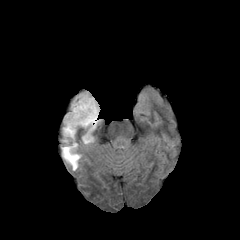
FLAIR MR.
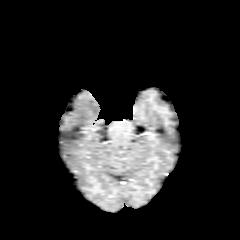
T1-weighted MR image.
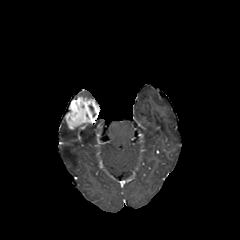
Post-contrast T1-weighted MR image.
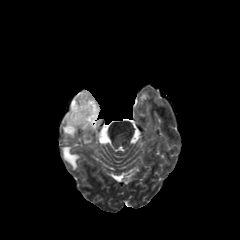
T2-weighted MR image.
Brain | 240x240 px
{
  "edema": [
    "63 123 75 139",
    "82 119 101 143",
    "61 142 81 170"
  ],
  "enhancing_tumor": [
    "64 91 99 129"
  ]
}